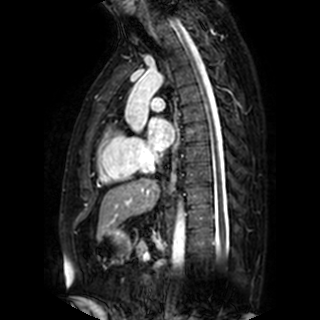

MR
Left atrium at 148 117 173 150.